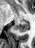 Magnetic resonance; Medial temporal lobe
{"posterior_hippocampus": [{"x1": 15, "y1": 21, "x2": 29, "y2": 32}]}